CT image
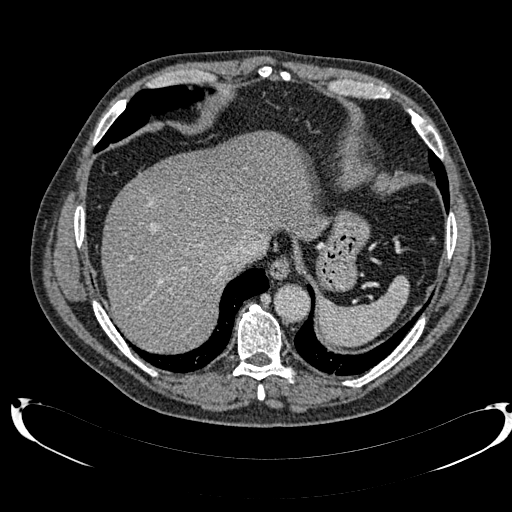
The liver appears at x1=102 y1=131 x2=327 y2=353. The focal liver lesion is at x1=153 y1=144 x2=245 y2=219.